Computed tomography. Slice 53 of 97.
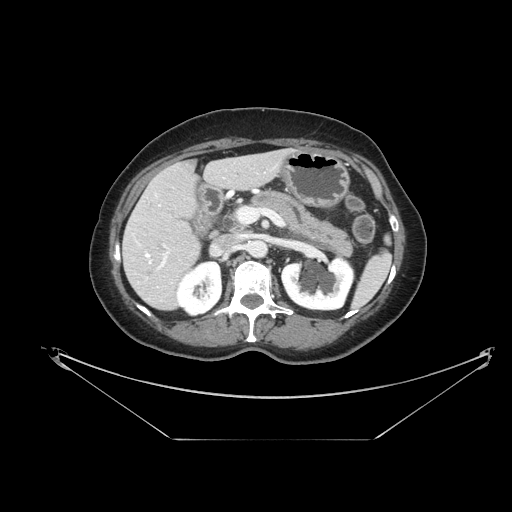 pancreas:
  - (249, 190, 353, 257)